512x512, Slice index 99, Liver, Computed tomography

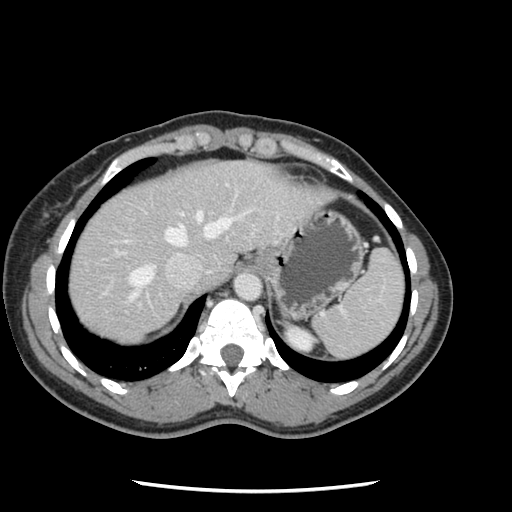 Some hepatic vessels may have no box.
Findings:
• hepatic vessel: (116, 251, 119, 253), (197, 211, 202, 220), (129, 265, 152, 289), (129, 292, 136, 298), (203, 216, 232, 237), (165, 224, 185, 245)